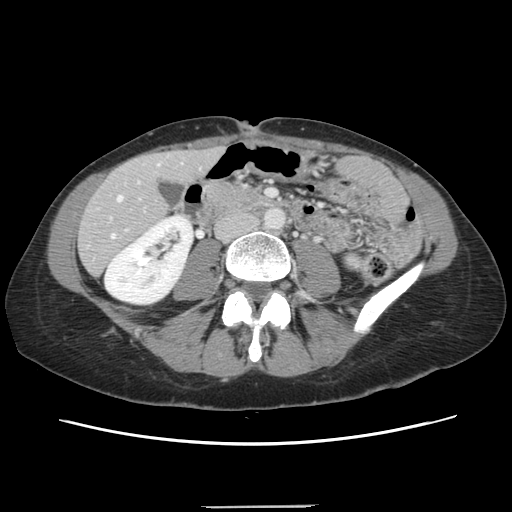
CT.

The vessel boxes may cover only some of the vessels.
{
  "hepatic_vessel": [
    "bbox(117, 196, 121, 200)",
    "bbox(111, 234, 114, 237)",
    "bbox(157, 164, 158, 165)",
    "bbox(125, 229, 126, 230)"
  ]
}